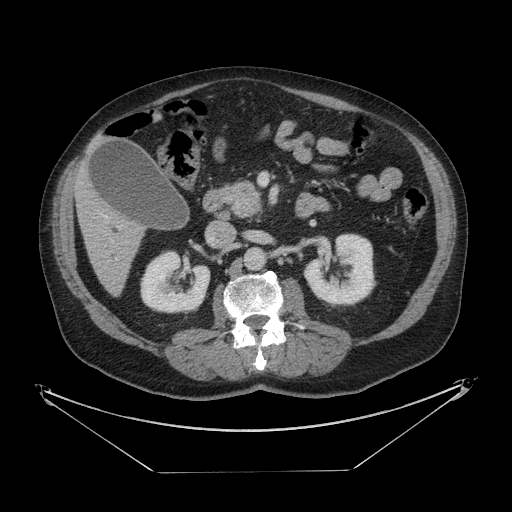
Image size 512x512. CT. <segmentation>
  <pancreas>bbox=[234, 182, 260, 216]</pancreas>
  <pancreatic_tumor>bbox=[231, 183, 256, 205]</pancreatic_tumor>
</segmentation>